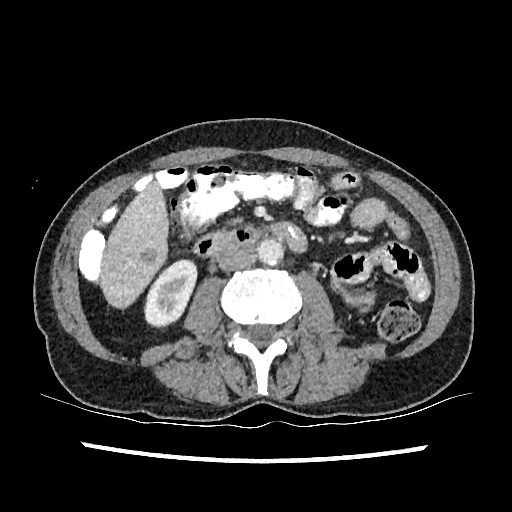

CT scan slice, Abdomen
• hepatic lesion: (140, 248, 157, 264)
• liver: (102, 180, 167, 306)
• kidney: (146, 260, 196, 325)